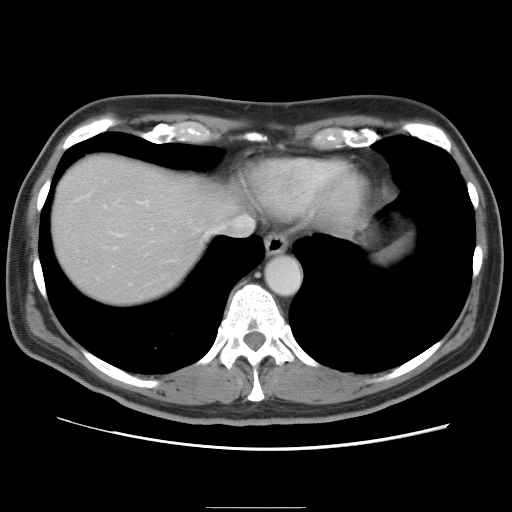 CT scan slice; Liver

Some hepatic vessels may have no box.
<segmentation>
  <hepatic_vessel>[103,205,105,206], [115,199,119,205], [104,246,106,247], [169,259,173,260], [194,227,197,230], [80,193,89,197], [138,199,148,205], [113,246,115,248]</hepatic_vessel>
</segmentation>